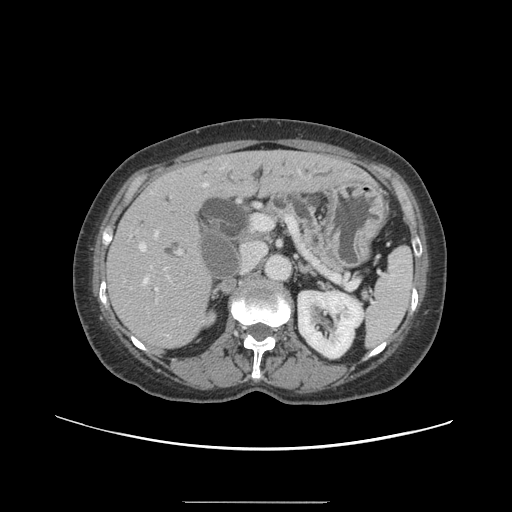
Computed tomography | Abdomen
pancreas: <box>270,191,340,270</box>